Slice index 476. CT image. Field of view 335 mm wide, 1.00 mm slice spacing. 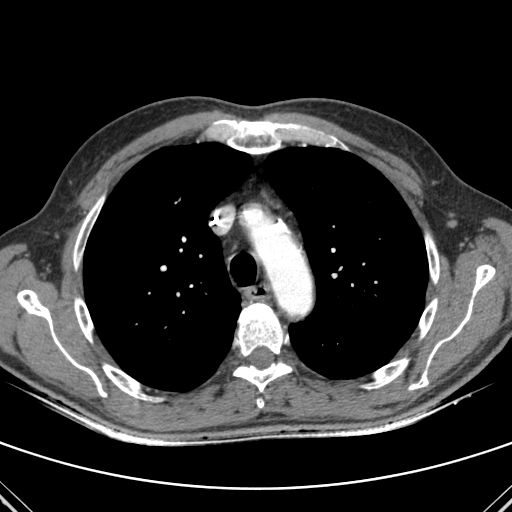 <segmentation>
  <lung>[83,142,252,391], [264,146,428,379]</lung>
  <bone>[74,297,93,342], [17,290,106,397], [214,120,298,153], [73,196,104,269], [233,361,292,393], [234,303,288,356], [365,358,408,388], [426,234,439,283], [408,370,428,390], [257,398,263,407], [426,265,495,366], [326,137,336,146], [419,298,437,338], [103,364,145,399]</bone>
</segmentation>